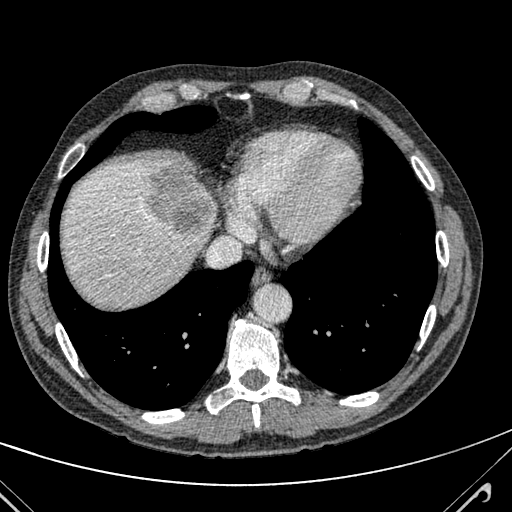 CT slice.
Liver lesion: [148,165,208,234].
Liver: [63,159,215,305].